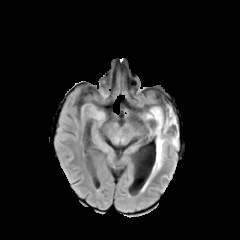
FLAIR MR.
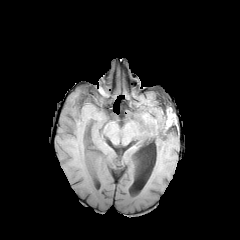
Same slice, T1-weighted magnetic resonance.
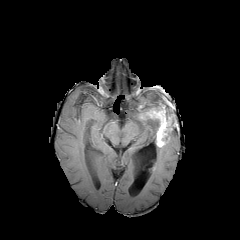
Post-contrast T1-weighted MRI.
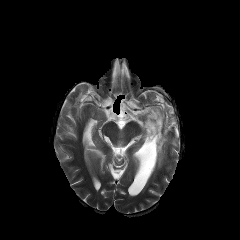
Same slice, T2-weighted MR image.
Brain.
The enhancing tumor is bounded by (148, 108, 172, 147). 2 non-enhancing tumor core regions appear at (149, 118, 159, 139), (164, 104, 177, 132). 2 edema regions are located at (149, 126, 178, 179), (144, 113, 155, 129).